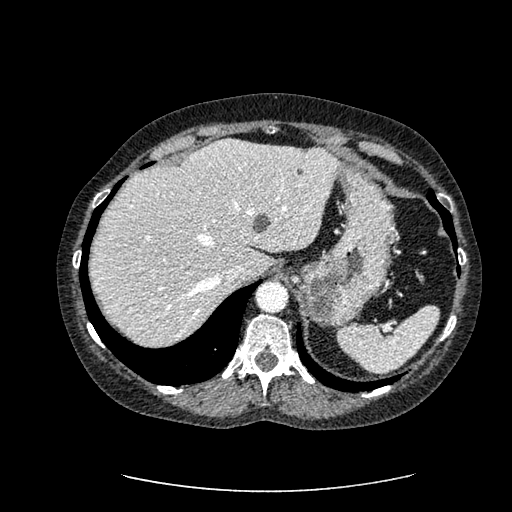

Computed tomography
The liver lesion is at (left=252, top=214, right=269, bottom=232). The liver is bounded by (left=89, top=139, right=336, bottom=344).